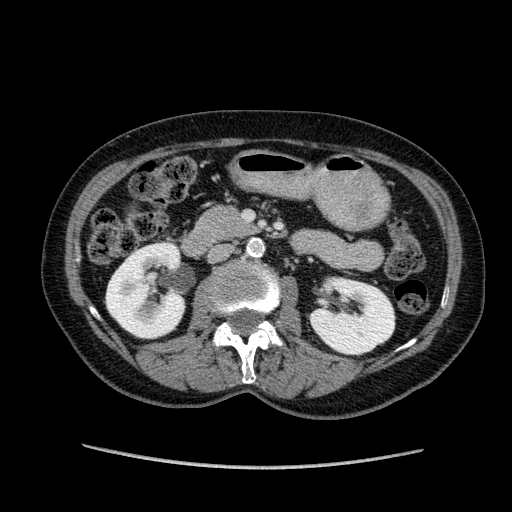

512x512 px; CT; Abdomen

2 kidney regions appear at region(106, 243, 184, 337); region(311, 279, 394, 353).